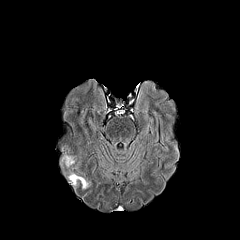
FLAIR MR image.
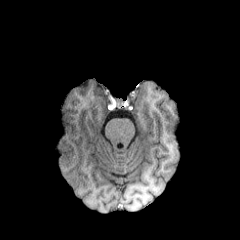
Same slice, T1-weighted MR.
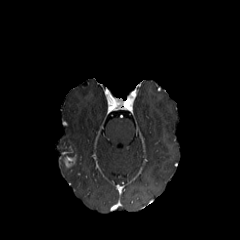
Post-contrast T1-weighted MR image.
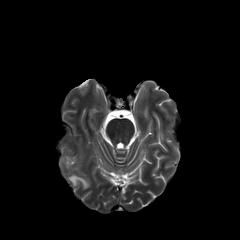
T2-weighted magnetic resonance.
{
  "enhancing_tumor": [
    "[64, 155, 75, 167]"
  ],
  "edema": [
    "[69, 175, 90, 189]"
  ]
}